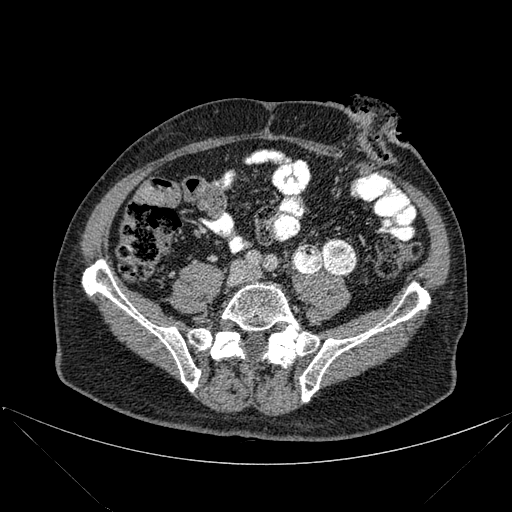

CT scan slice
{
  "bone": [
    "188 328 243 359",
    "222 282 430 401",
    "82 259 200 391"
  ]
}